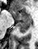

MRI slice, Medial temporal lobe

Segmented structures:
- anterior hippocampus: region(12, 10, 30, 21)
- posterior hippocampus: region(16, 21, 30, 34)